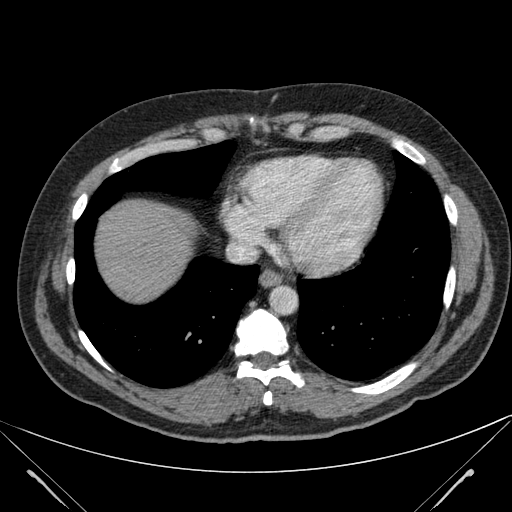 Liver. CT. liver:
  - x1=95 y1=200 x2=192 y2=301